Image width 415 mm. CT image.
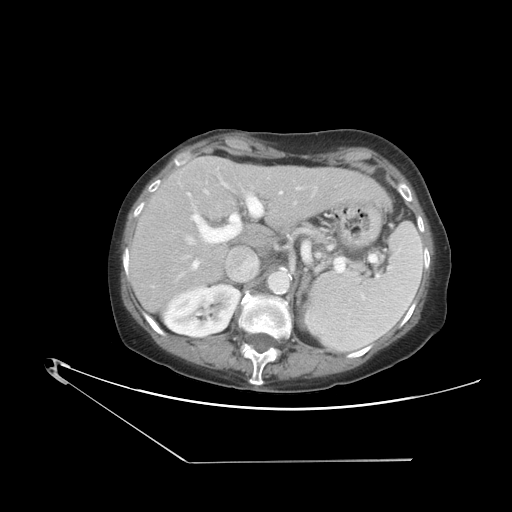
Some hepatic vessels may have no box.
Findings:
• hepatic vessel: <bbox>294, 202, 296, 204</bbox>, <bbox>296, 187, 300, 189</bbox>, <bbox>178, 273, 184, 277</bbox>, <bbox>188, 193, 190, 194</bbox>, <bbox>222, 182, 227, 186</bbox>, <bbox>188, 236, 196, 244</bbox>, <bbox>279, 191, 282, 194</bbox>, <bbox>191, 204, 241, 244</bbox>, <bbox>192, 260, 199, 268</bbox>, <bbox>246, 195, 263, 216</bbox>, <bbox>204, 190, 208, 193</bbox>